Head | Image width 240 mm | Slice index 102
FLAIR MR.
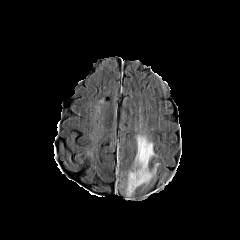
T1-weighted magnetic resonance.
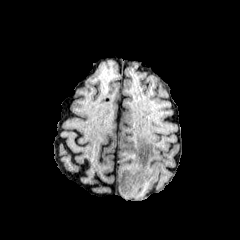
Post-contrast T1-weighted magnetic resonance.
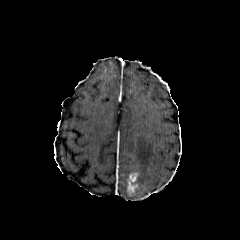
T2-weighted MRI.
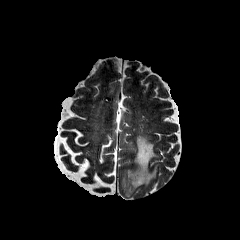
{"edema": ["<box>125,134,160,185</box>"], "enhancing_tumor": ["<box>126,171,138,196</box>"]}